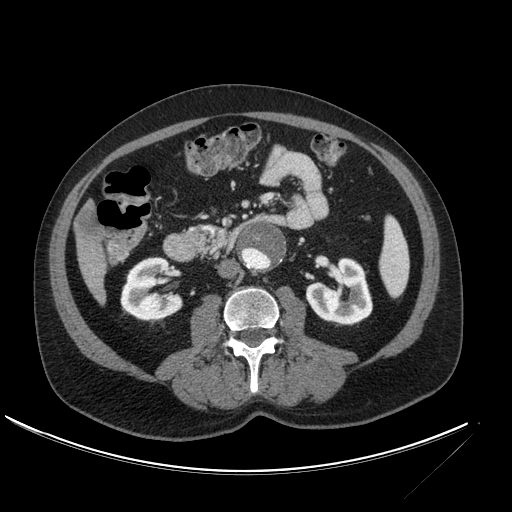
CT image, Abdomen
kidney:
  - bbox(307, 259, 371, 323)
  - bbox(121, 258, 180, 319)
hepatic_lesion:
  - bbox(74, 202, 101, 242)
liver:
  - bbox(76, 237, 106, 304)